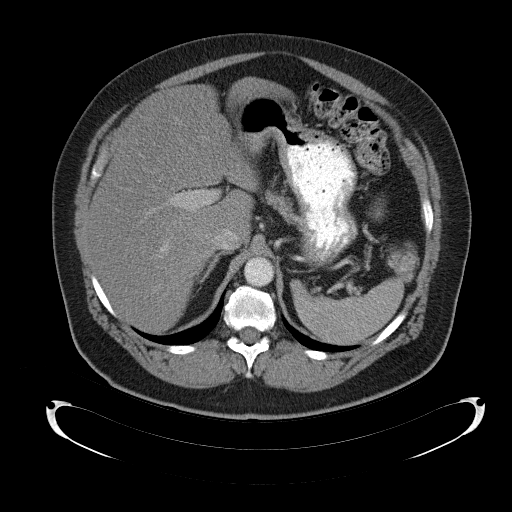

CT

The spleen appears at {"x1": 295, "y1": 280, "x2": 402, "y2": 345}.